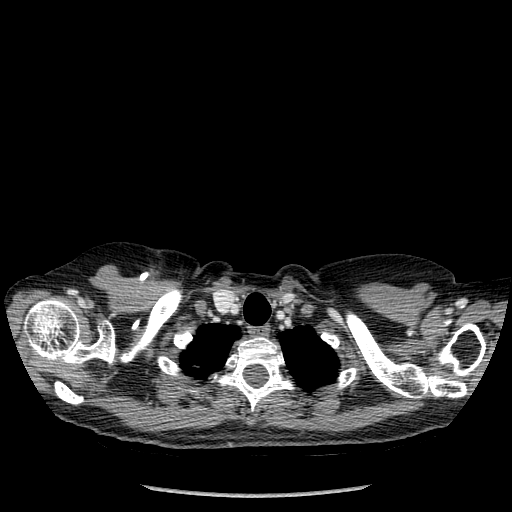
CT image

3 lung regions are bounded by 278 326 339 390, 180 323 240 378, 243 293 270 325. 10 bone regions are bounded by 337 368 356 388, 321 332 339 348, 173 330 192 348, 54 381 83 404, 120 288 181 362, 436 323 485 376, 213 336 293 411, 158 356 179 376, 346 313 466 398, 24 298 115 365.